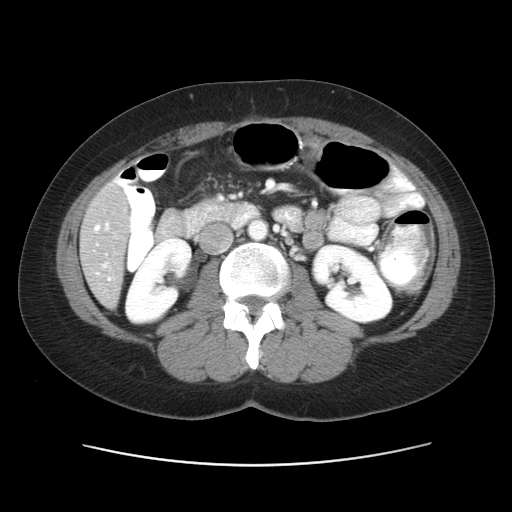
512x512 px, CT image
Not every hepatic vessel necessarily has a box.
6 hepatic vessel regions appear at <bbox>94, 225, 98, 231</bbox>, <bbox>96, 273, 98, 274</bbox>, <bbox>105, 223, 108, 229</bbox>, <bbox>108, 277, 110, 279</bbox>, <bbox>102, 263, 107, 267</bbox>, <bbox>96, 243, 97, 245</bbox>.